CT slice

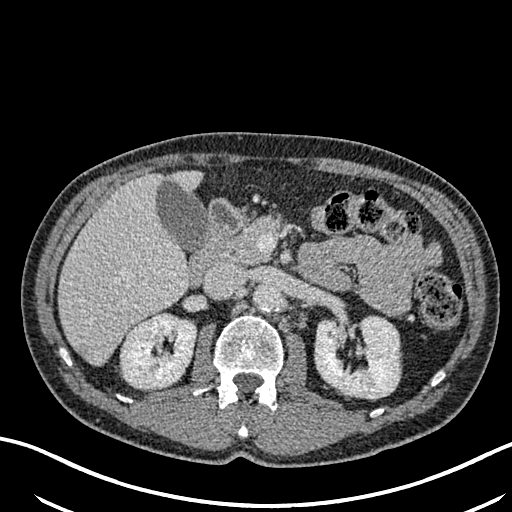
{
  "hepatic_lesion": [
    "(75,344,90,358)"
  ],
  "kidney": [
    "(315,317,399,398)",
    "(121,315,195,388)"
  ],
  "liver": [
    "(174,172,200,190)",
    "(58,175,188,364)"
  ]
}